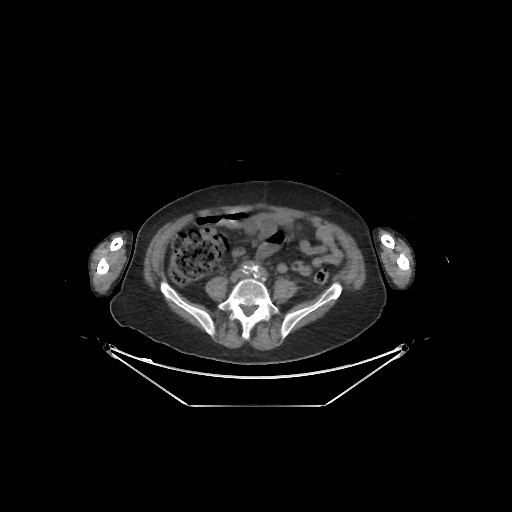
CT slice

Annotated regions:
• bone: 219,267,277,338; 161,282,214,335; 97,253,110,275; 381,234,394,248; 281,283,341,337; 397,253,409,270; 110,237,122,250